CT slice; 512x512; Slice index 18
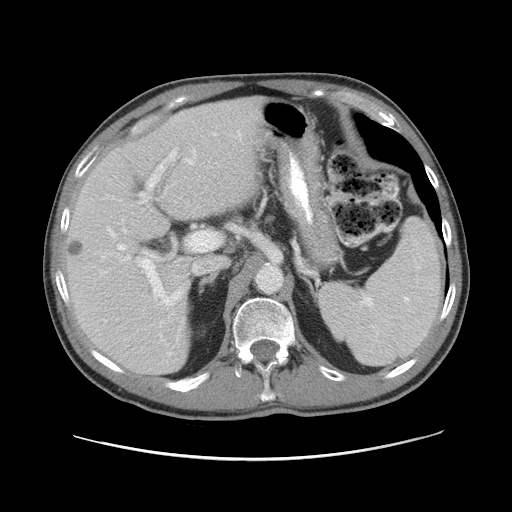 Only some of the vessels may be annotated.
Findings:
* hepatic vessel: <box>140,193,147,203</box>, <box>123,228,125,231</box>, <box>184,158,193,164</box>, <box>142,253,182,305</box>, <box>159,334,163,340</box>, <box>117,244,125,250</box>, <box>213,133,216,134</box>, <box>107,227,115,236</box>, <box>108,251,112,255</box>, <box>234,130,240,139</box>, <box>187,231,217,250</box>, <box>119,257,125,261</box>, <box>101,256,104,261</box>, <box>147,148,177,189</box>